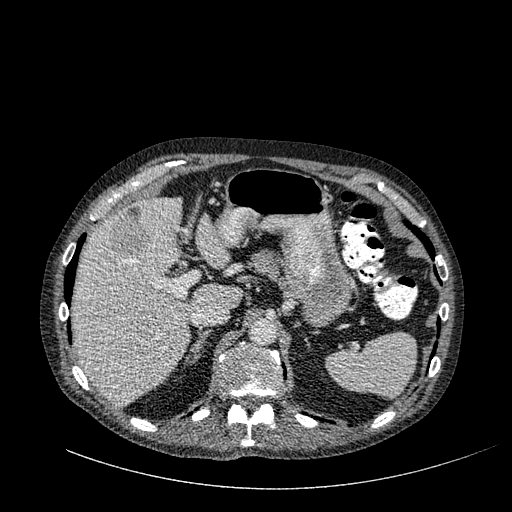
Liver | Computed tomography

Liver = x1=197, y1=215, x2=228, y2=267; x1=72, y1=198, x2=242, y2=404.
Hepatic lesion = x1=109, y1=207, x2=151, y2=258.